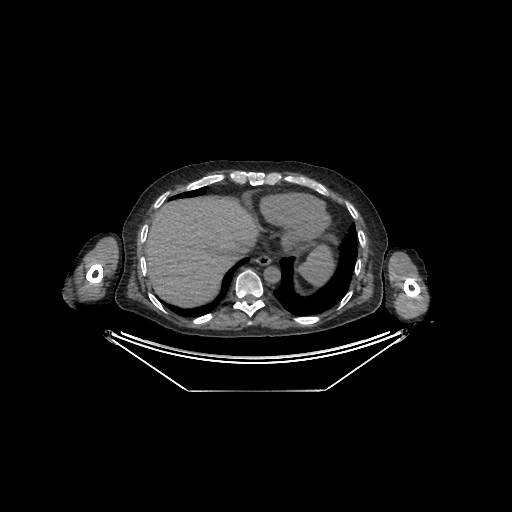
CT scan slice. Liver = (144, 196, 263, 307).